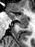
Medial temporal lobe, Magnetic resonance
The anterior hippocampus appears at [7,13,28,20]. The posterior hippocampus appears at [17,21,28,28].